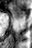

MRI.

Anterior hippocampus: {"x1": 12, "y1": 6, "x2": 25, "y2": 18}.